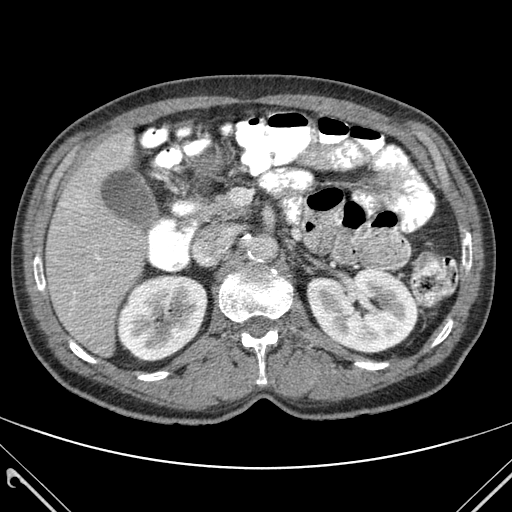
Computed tomography, 512x512
Kidney: [x1=308, y1=269, x2=416, y2=351], [x1=119, y1=277, x2=206, y2=359].
Liver: [x1=46, y1=132, x2=149, y2=356].
Bone: [x1=463, y1=233, x2=471, y2=268], [x1=219, y1=270, x2=292, y2=321], [x1=355, y1=362, x2=387, y2=369], [x1=433, y1=320, x2=452, y2=345], [x1=138, y1=372, x2=167, y2=380], [x1=70, y1=342, x2=95, y2=362], [x1=242, y1=331, x2=277, y2=383], [x1=34, y1=256, x2=44, y2=289].